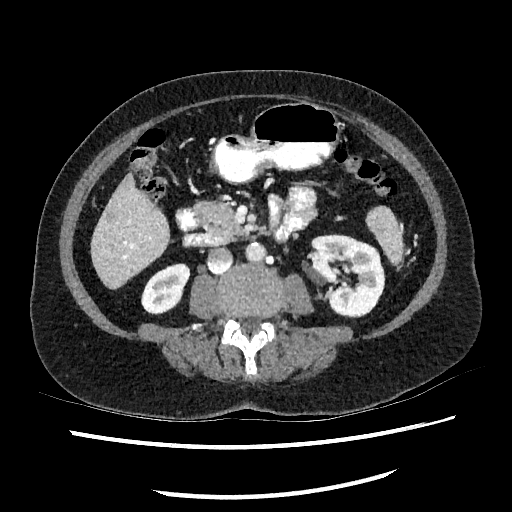 CT slice.

Liver: bounding box [91,176,168,287].
Focal liver lesion: bounding box [107,213,116,221].
Kidney: bounding box [142,264,189,312], [312,236,383,315].